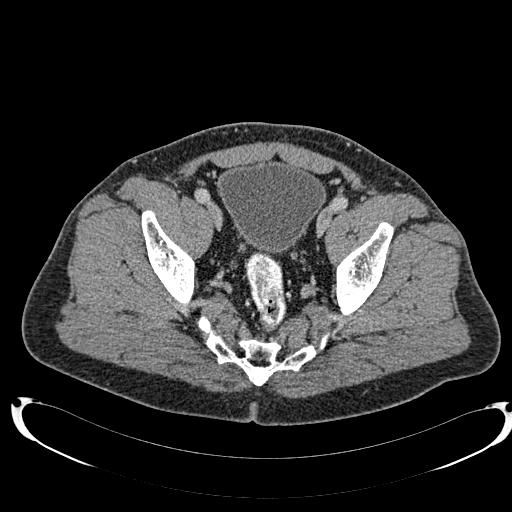

Computed tomography; Pelvis

* urinary bladder: (220, 160, 326, 255)